Computed tomography
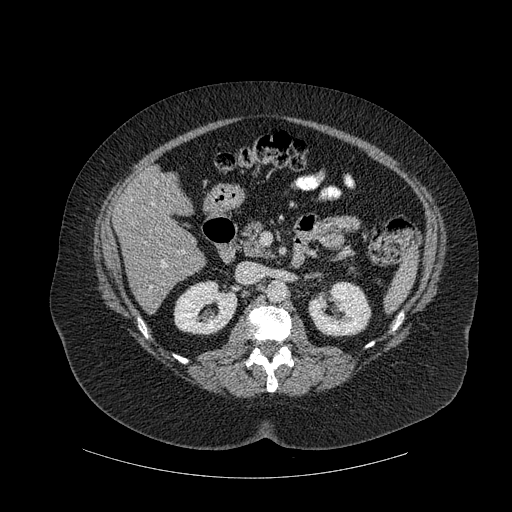 Liver — x1=113, y1=168, x2=205, y2=306.
Bone — x1=173, y1=354, x2=187, y2=363; x1=246, y1=346, x2=293, y2=391; x1=393, y1=313, x2=403, y2=330; x1=247, y1=306, x2=290, y2=341; x1=138, y1=318, x2=147, y2=337.
Kidney — x1=309, y1=282, x2=370, y2=335; x1=174, y1=281, x2=236, y2=333.